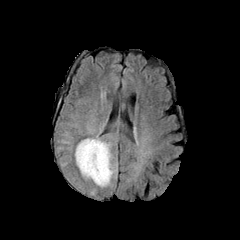
FLAIR MR image.
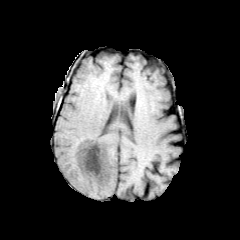
Same slice, T1-weighted magnetic resonance.
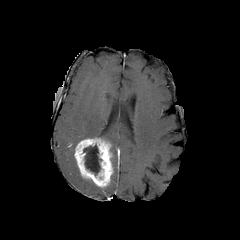
Post-contrast T1-weighted MR image.
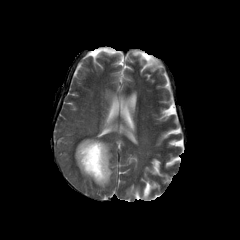
T2-weighted magnetic resonance.
240x240
The non-enhancing tumor core is located at 83,144,102,175. 3 edema regions are located at 57,130,73,152; 74,116,119,196; 59,155,71,168. The enhancing tumor is located at 74,138,113,186.